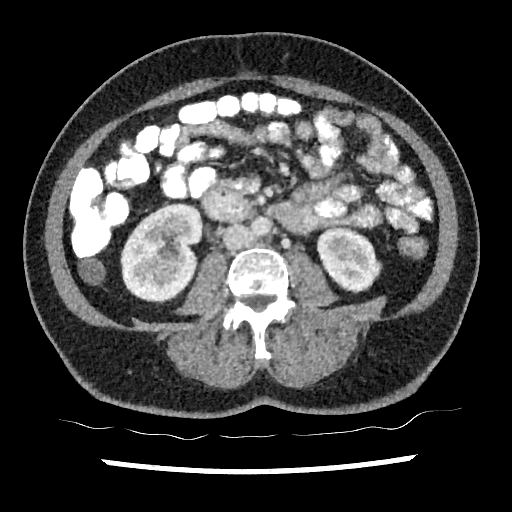
512x512 px; CT

2 kidney regions are located at x1=121, y1=204, x2=201, y2=300; x1=318, y1=229, x2=378, y2=290.